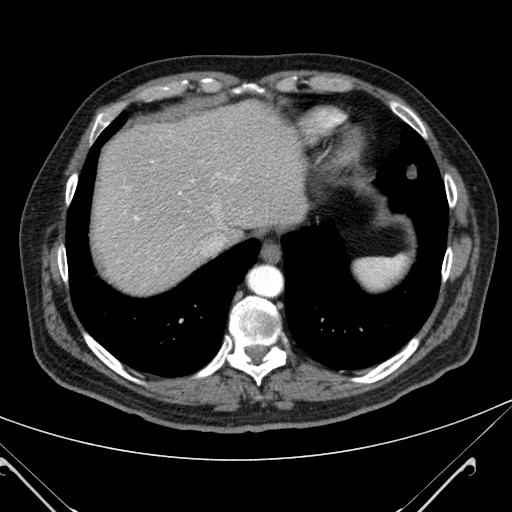
CT slice

The liver is bounded by (91,100,302,295).